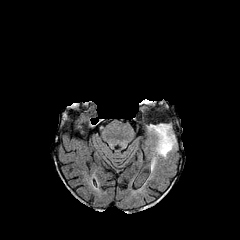
FLAIR MR image.
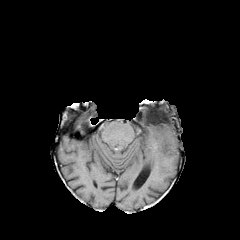
Same slice, T1-weighted magnetic resonance.
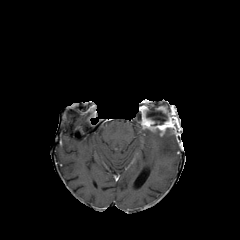
Post-contrast T1-weighted magnetic resonance of the same slice.
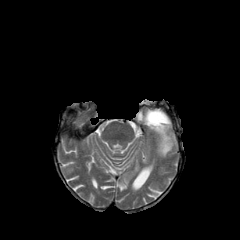
T2-weighted MR of the same slice.
Head | 240x240 px
Enhancing tumor: box=[142, 117, 171, 135].
Non-enhancing tumor core: box=[166, 128, 174, 135]; box=[140, 102, 178, 128].
Edema: box=[148, 132, 177, 171].